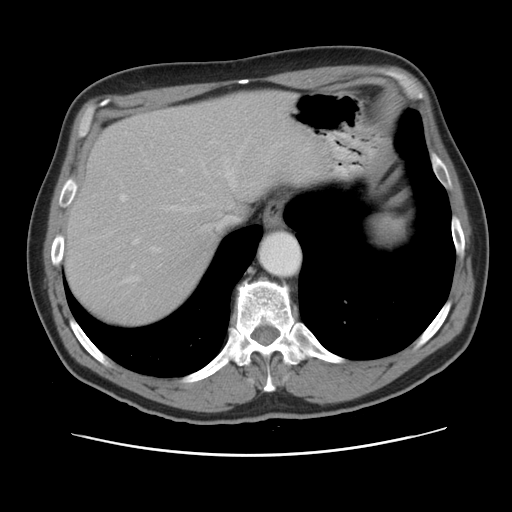

CT scan slice; 512x512
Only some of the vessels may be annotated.
Hepatic vessel: <box>120,194,125,200</box>, <box>130,264,133,266</box>, <box>217,213,222,216</box>, <box>133,239,137,243</box>, <box>151,246,158,251</box>, <box>190,190,191,192</box>.